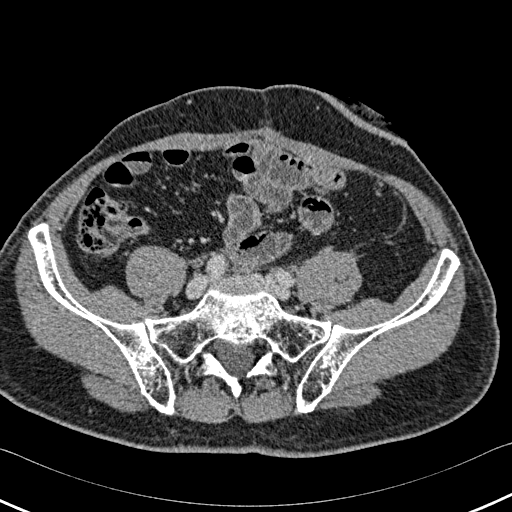

CT image | Image size 512x512

Bone at <bbox>247, 352, 271, 376</bbox>, <bbox>28, 224, 459, 414</bbox>, <bbox>203, 353, 241, 397</bbox>.